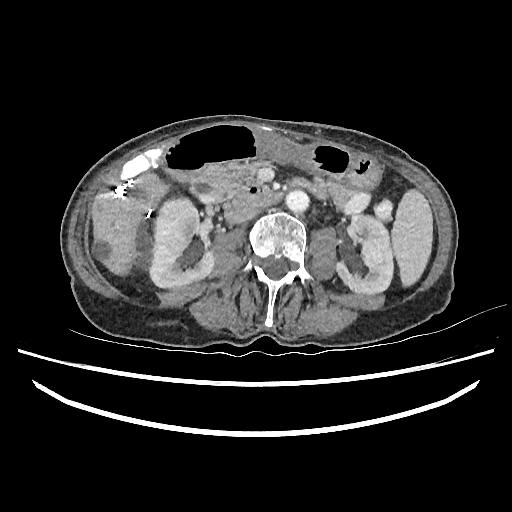 CT scan slice; 512x512

<segmentation>
  <liver>147,241,152,267; 93,175,167,274</liver>
  <kidney>150,199,214,287; 337,214,392,294</kidney>
  <liver_lesion>93,243,106,259; 132,227,149,268</liver_lesion>
</segmentation>